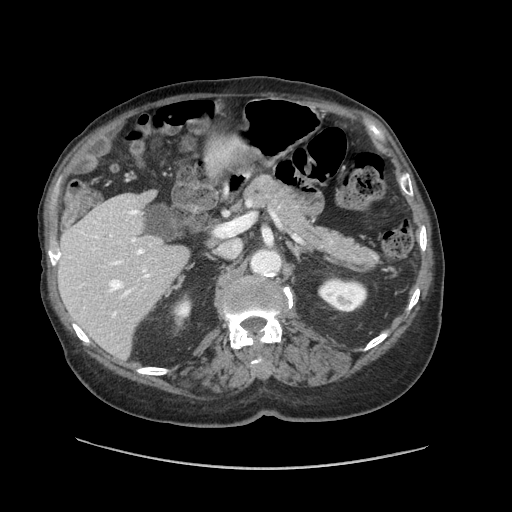
CT. 512x512. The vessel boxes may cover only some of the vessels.
hepatic vessel: 215, 224, 228, 236; 110, 280, 122, 290; 219, 247, 223, 249; 225, 241, 240, 253